Brain
FLAIR MR.
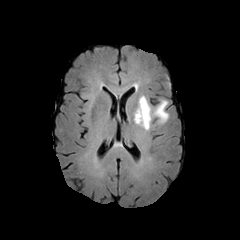
T1-weighted magnetic resonance.
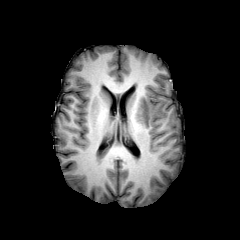
Post-contrast T1-weighted magnetic resonance.
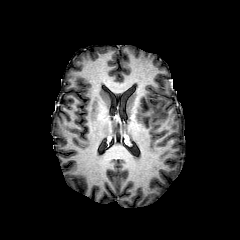
T2-weighted magnetic resonance.
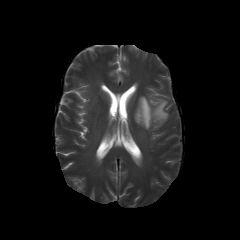
Annotated regions:
- edema: <box>134,95,169,129</box>